FLAIR MR image.
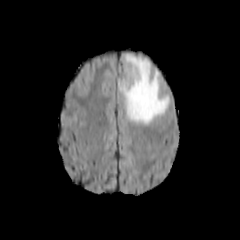
T1-weighted MR.
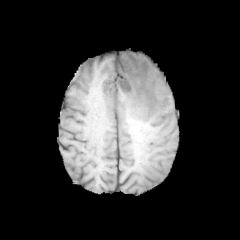
Post-contrast T1-weighted MR image.
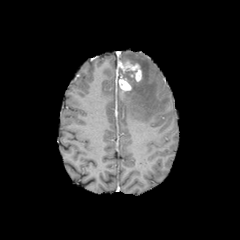
T2-weighted MR.
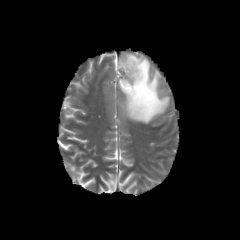
240x240 | Brain
2 enhancing tumor regions are bounded by region(118, 61, 141, 80); region(118, 73, 131, 91). The edema lies within region(122, 53, 170, 123).